Brain. Image width 240 mm.
FLAIR MR image.
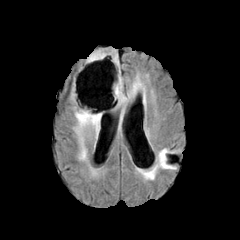
T1-weighted magnetic resonance.
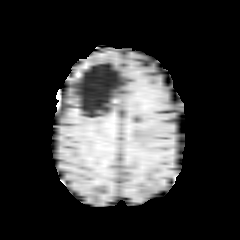
Post-contrast T1-weighted magnetic resonance.
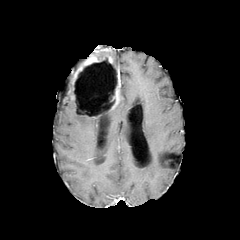
T2-weighted magnetic resonance.
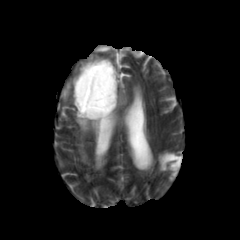
enhancing_tumor:
  - left=84, top=48, right=111, bottom=64
  - left=114, top=72, right=120, bottom=103
non-enhancing_tumor_core:
  - left=74, top=80, right=117, bottom=117
edema:
  - left=72, top=100, right=101, bottom=160
  - left=108, top=51, right=122, bottom=73
  - left=112, top=76, right=145, bottom=124
  - left=158, top=150, right=175, bottom=171